512x512 | CT slice
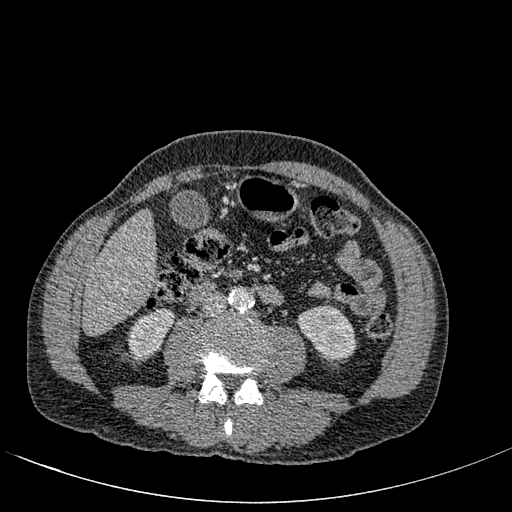
liver: (x1=81, y1=210, x2=155, y2=333) | kidney: (x1=128, y1=309, x2=174, y2=359), (x1=298, y1=306, x2=355, y2=359)